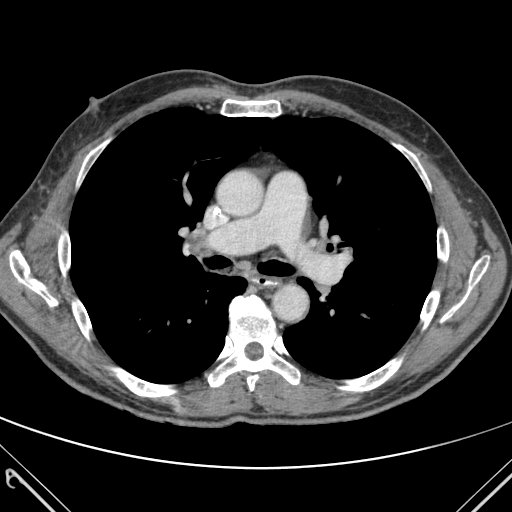
Computed tomography
lung:
  - bbox(69, 108, 436, 383)
bone:
  - bbox(219, 99, 294, 116)
  - bbox(10, 250, 57, 306)
  - bbox(394, 144, 430, 188)
  - bbox(208, 295, 299, 390)
  - bbox(420, 291, 439, 328)
  - bbox(339, 359, 401, 390)
  - bbox(72, 300, 91, 338)
  - bbox(441, 256, 488, 321)
  - bbox(437, 228, 448, 261)
  - bbox(78, 140, 108, 181)
  - bbox(113, 368, 175, 396)
  - bbox(58, 233, 70, 275)